Abdomen, Slice index 66, CT image 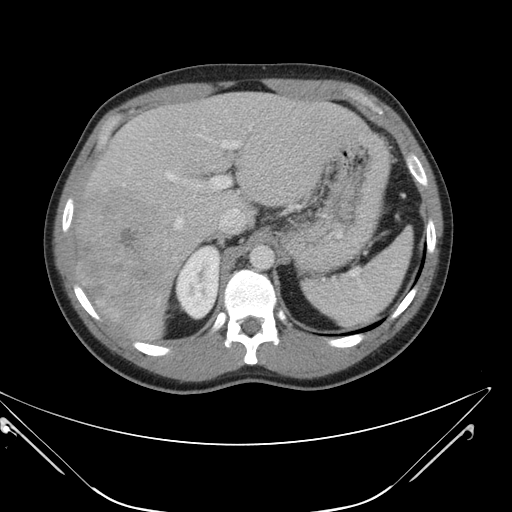

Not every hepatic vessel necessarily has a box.
Hepatic vessel = 211, 176, 230, 189; 182, 179, 186, 184; 149, 138, 151, 140; 221, 140, 239, 147; 198, 133, 211, 141; 219, 208, 243, 232; 249, 126, 251, 129; 174, 218, 182, 228; 166, 171, 176, 180; 195, 184, 201, 189.
Liver tumor = 76, 190, 188, 340.